Slice 76 of 155. Field of view 240x240 mm. 240x240 px.
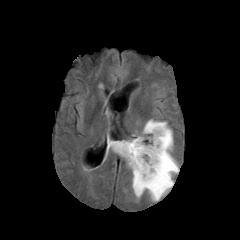
FLAIR MR.
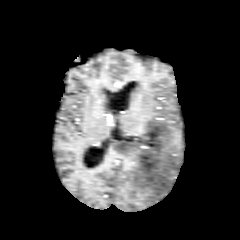
Same slice, T1-weighted magnetic resonance.
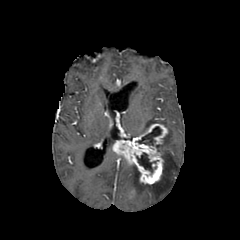
Post-contrast T1-weighted MR image of the same slice.
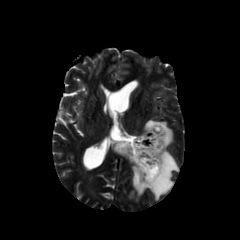
T2-weighted magnetic resonance.
3 non-enhancing tumor core regions are bounded by <box>134,179,152,193</box>, <box>137,153,153,172</box>, <box>138,127,160,145</box>. 2 enhancing tumor regions are bounded by <box>112,123,168,184</box>, <box>128,189,135,199</box>. 3 edema regions appear at <box>107,136,113,151</box>, <box>130,164,138,189</box>, <box>135,119,179,201</box>.